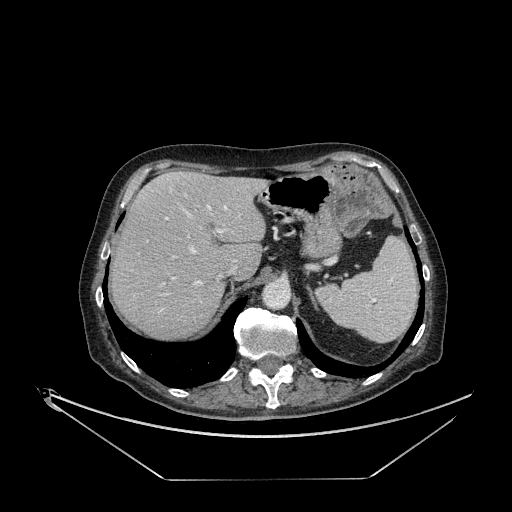
512x512 px, Abdomen, CT image
The liver is at left=112, top=171, right=270, bottom=338.